Slice index 49; Computed tomography

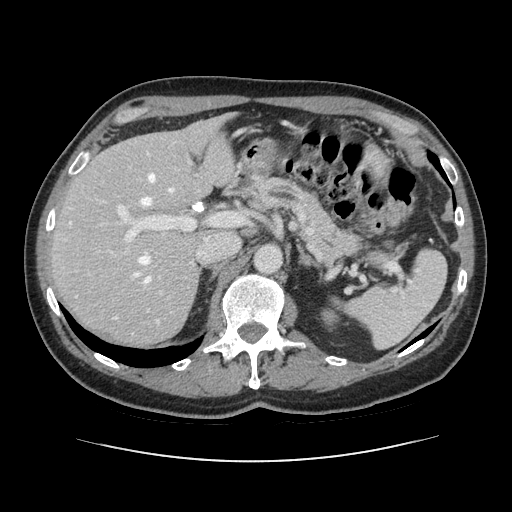
{"pancreas": ["[x1=259, y1=179, x2=387, y2=263]"]}